CT scan slice, Slice index 63 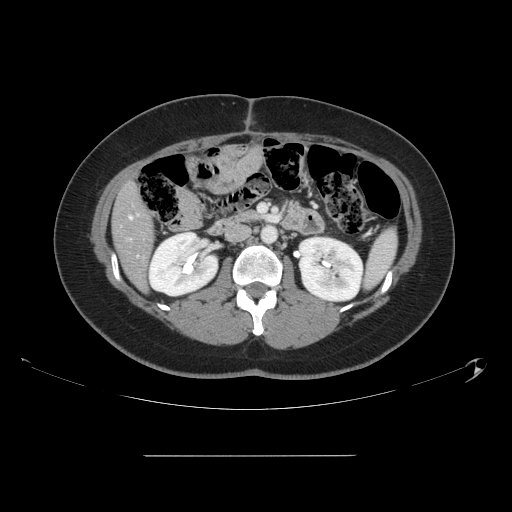

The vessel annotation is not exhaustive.
hepatic vessel: [x1=129, y1=216, x2=131, y2=219]